Magnetic resonance | Field of view 400x400 mm | Heart | Image size 320x320
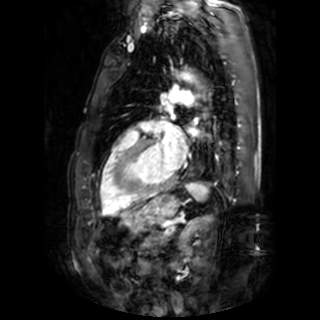
left_atrium:
  - x1=161 y1=130 x2=186 y2=169